Image size 240x240, Image width 240 mm, Brain
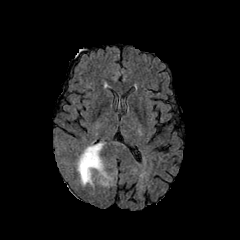
FLAIR MRI.
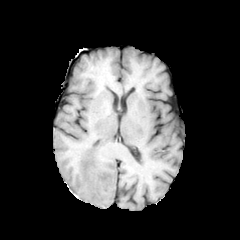
T1-weighted MR of the same slice.
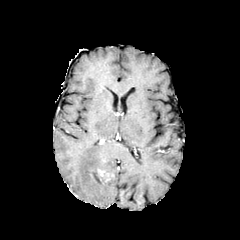
Same slice, post-contrast T1-weighted MR.
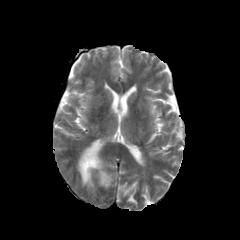
T2-weighted MR of the same slice.
<segmentation>
  <enhancing_tumor><bbox>98, 168, 111, 184</bbox></enhancing_tumor>
  <edema><bbox>77, 143, 103, 185</bbox></edema>
</segmentation>